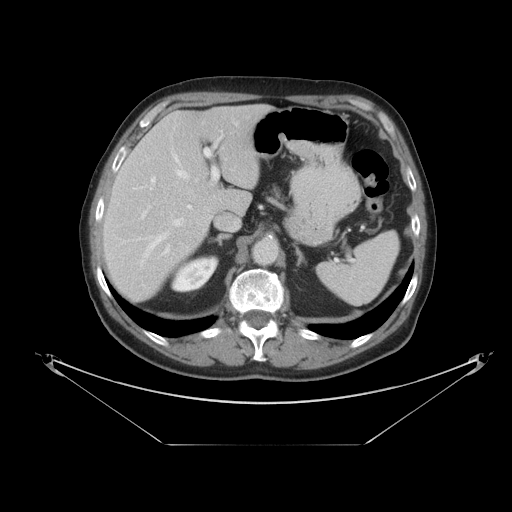
CT image | 512x512

The spleen is bounded by 316 231 398 304.